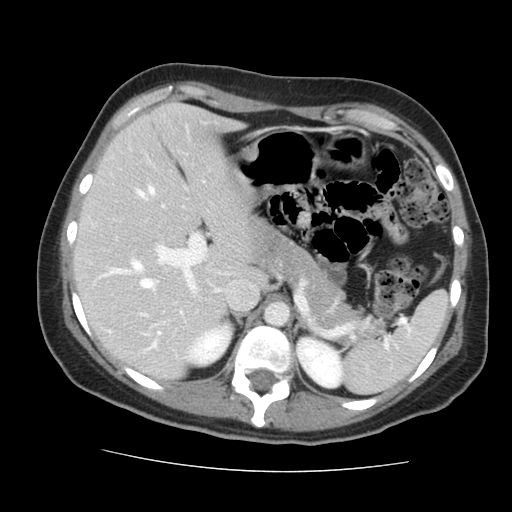

CT
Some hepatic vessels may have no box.
6 hepatic vessel regions appear at 147 342 155 349, 157 235 204 290, 132 261 141 271, 141 280 156 290, 157 332 159 334, 102 269 128 276.